CT image, Image size 512x512, Liver

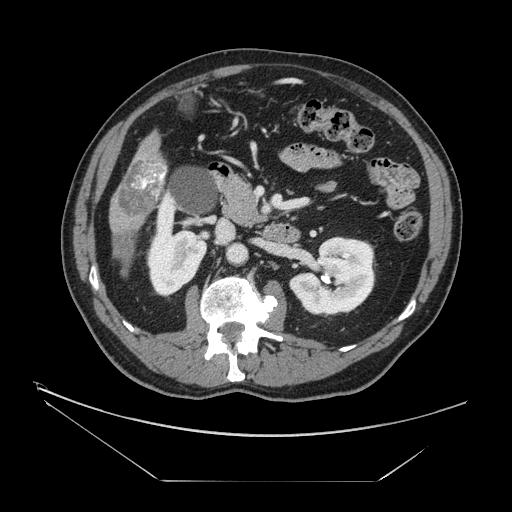

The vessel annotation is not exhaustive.
Findings:
• liver tumor: left=118, top=156, right=166, bottom=216; left=114, top=231, right=133, bottom=266